Image size 240x240
FLAIR magnetic resonance.
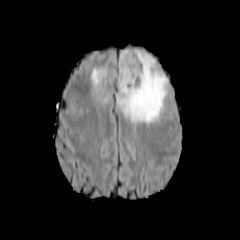
T1-weighted magnetic resonance.
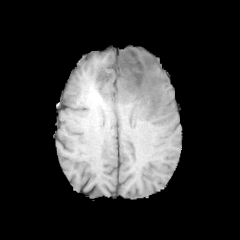
Post-contrast T1-weighted MRI.
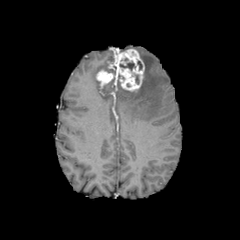
T2-weighted magnetic resonance.
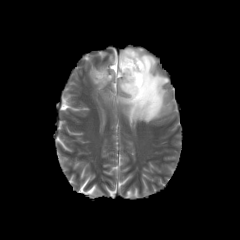
Non-enhancing tumor core: bounding box 120, 61, 136, 70.
Enhancing tumor: bounding box 96, 48, 144, 91.
Edema: bounding box 118, 50, 170, 124; 90, 65, 107, 90.